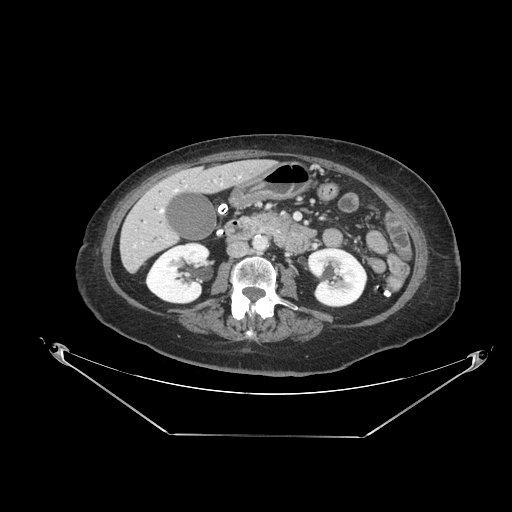 512x512; Computed tomography

Pancreas — 251 211 280 231.